MRI, Image width 39 mm, Medial temporal lobe

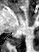
Posterior hippocampus at [10,36,21,46].